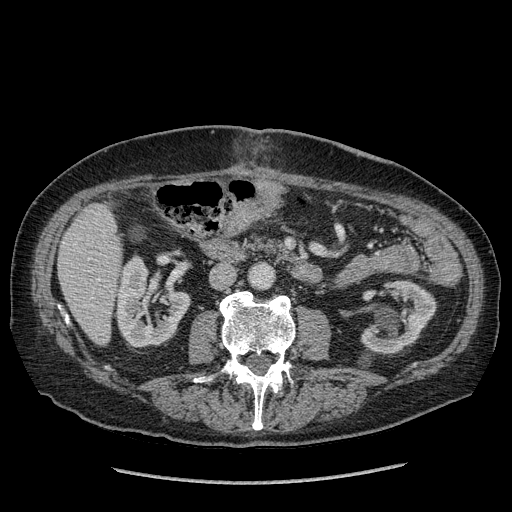

512x512 px, Liver, CT scan slice
Annotated regions:
• liver: l=58, t=203, r=121, b=344
• kidney: l=361, t=281, r=436, b=353; l=117, t=257, r=189, b=346; l=363, t=290, r=375, b=300